512x512; Computed tomography 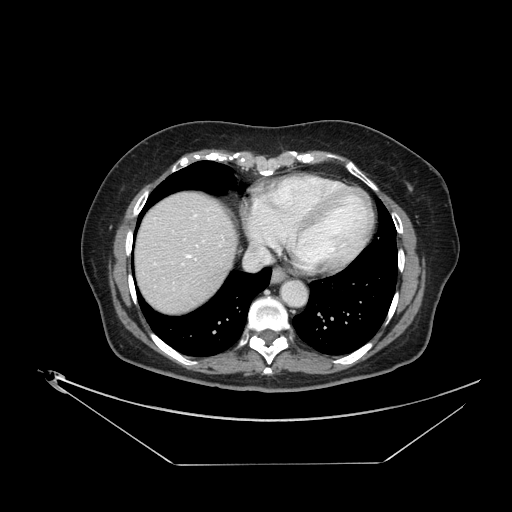

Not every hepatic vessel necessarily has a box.
{"hepatic_vessel": ["rect(246, 246, 269, 267)", "rect(185, 254, 193, 257)", "rect(193, 214, 196, 217)"]}